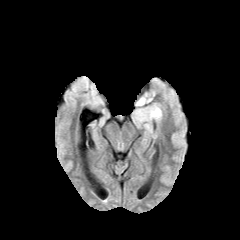
FLAIR MR.
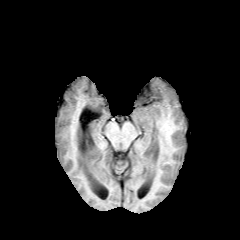
T1-weighted MRI.
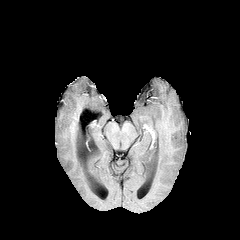
Post-contrast T1-weighted MRI.
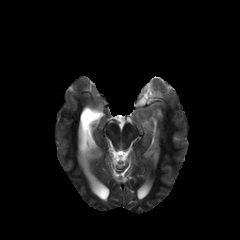
T2-weighted MRI.
Brain
The edema appears at rect(134, 98, 163, 122). The non-enhancing tumor core appears at rect(139, 87, 154, 104).